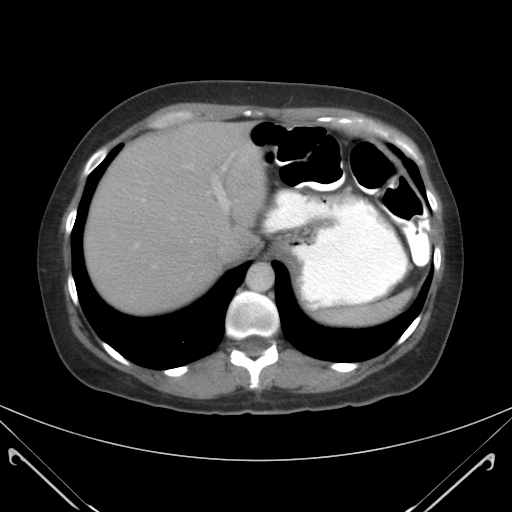 Computed tomography, Image size 512x512
spleen: region(319, 290, 413, 326)